Field of view 380x380 mm, Liver, CT slice
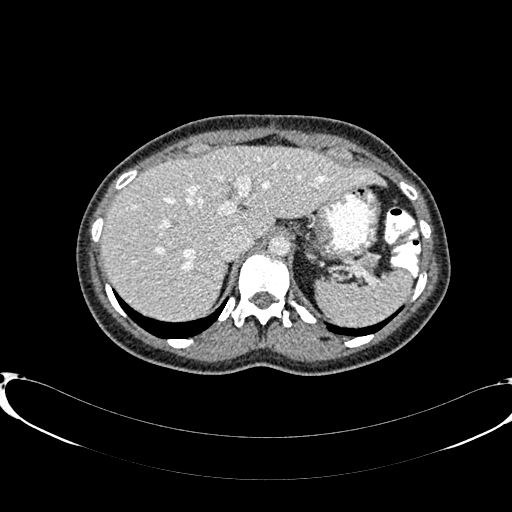 liver: (left=102, top=147, right=385, bottom=318)